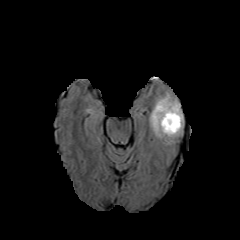
FLAIR MRI.
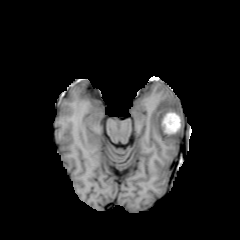
T1-weighted MR.
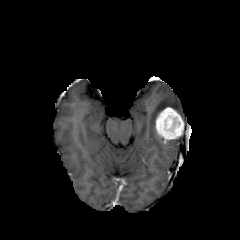
Post-contrast T1-weighted MR of the same slice.
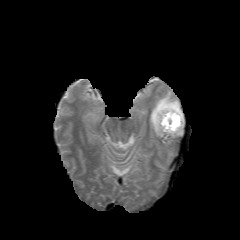
T2-weighted MR image.
<segmentation>
  <enhancing_tumor>box(162, 113, 180, 132)</enhancing_tumor>
  <non-enhancing_tumor_core>box(153, 100, 177, 128)</non-enhancing_tumor_core>
  <edema>box(148, 90, 183, 147)</edema>
</segmentation>